Magnetic resonance; Field of view 38 mm wide, 1.00 mm slice spacing

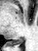
Segmented structures:
- posterior hippocampus: (x1=9, y1=38, x2=24, y2=44)